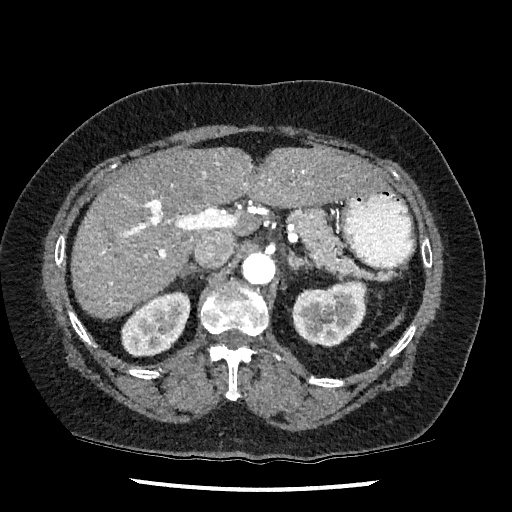

Computed tomography.

2 kidney regions are bounded by [293,282,365,345], [122,293,189,355]. The liver is at [71,147,385,317].